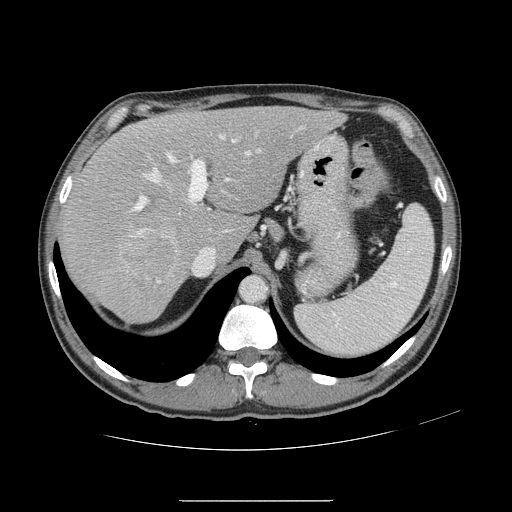

CT slice, Abdomen
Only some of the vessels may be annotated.
partial: true
liver_tumor:
  - {"x1": 126, "y1": 237, "x2": 174, "y2": 276}
hepatic_vessel:
  # 15 of 16 shown
  - {"x1": 290, "y1": 134, "x2": 292, "y2": 136}
  - {"x1": 226, "y1": 178, "x2": 230, "y2": 180}
  - {"x1": 137, "y1": 228, "x2": 151, "y2": 236}
  - {"x1": 119, "y1": 246, "x2": 121, "y2": 247}
  - {"x1": 157, "y1": 280, "x2": 160, "y2": 283}
  - {"x1": 246, "y1": 151, "x2": 250, "y2": 155}
  - {"x1": 188, "y1": 160, "x2": 206, "y2": 200}
  - {"x1": 232, "y1": 139, "x2": 235, "y2": 142}
  - {"x1": 257, "y1": 149, "x2": 260, "y2": 151}
  - {"x1": 220, "y1": 135, "x2": 224, "y2": 138}
  - {"x1": 134, "y1": 197, "x2": 145, "y2": 209}
  - {"x1": 298, "y1": 127, "x2": 304, "y2": 129}
  - {"x1": 142, "y1": 166, "x2": 160, "y2": 182}
  - {"x1": 223, "y1": 230, "x2": 229, "y2": 231}
  - {"x1": 167, "y1": 154, "x2": 171, "y2": 160}